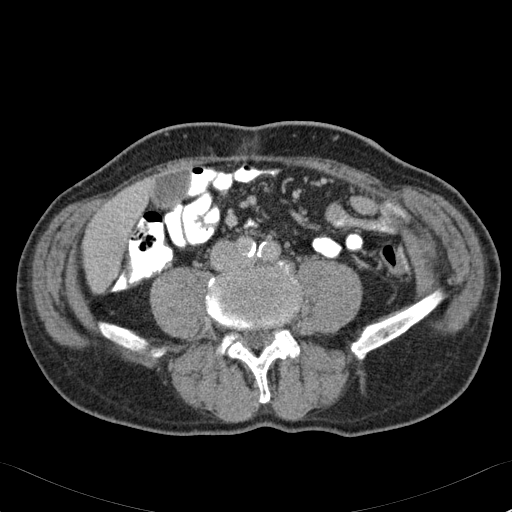
Computed tomography
Liver: bounding box <box>83,179,148,292</box>.